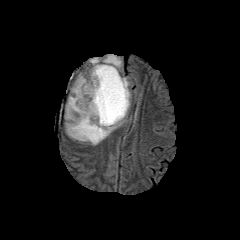
FLAIR magnetic resonance.
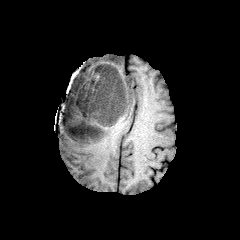
T1-weighted MR image.
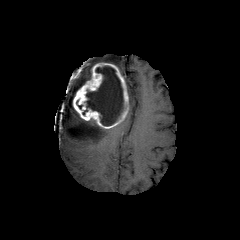
Same slice, post-contrast T1-weighted MR image.
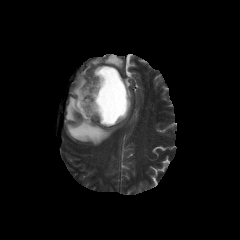
T2-weighted MR image of the same slice.
Brain; 240x240
The enhancing tumor is bounded by [72, 62, 128, 128]. The edema is at [64, 54, 134, 145]. The non-enhancing tumor core appears at [86, 66, 124, 125].